Brain. Slice index 98. Image width 240 mm.
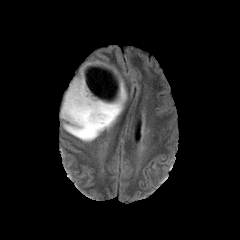
FLAIR MR.
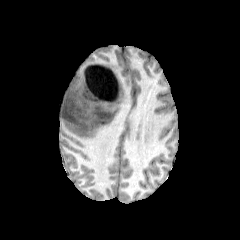
Same slice, T1-weighted magnetic resonance.
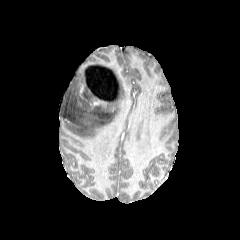
Post-contrast T1-weighted magnetic resonance.
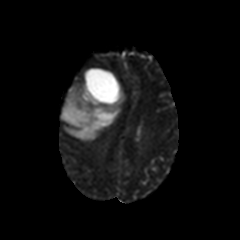
T2-weighted MR image of the same slice.
Edema: bbox=[60, 72, 126, 142].
Non-enhancing tumor core: bbox=[93, 108, 110, 122]; bbox=[80, 85, 108, 105]; bbox=[63, 106, 81, 124].